Brain
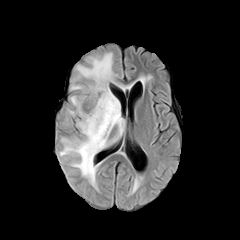
FLAIR MR image.
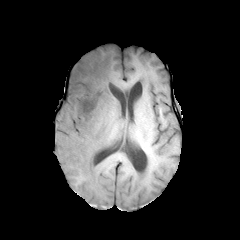
T1-weighted magnetic resonance.
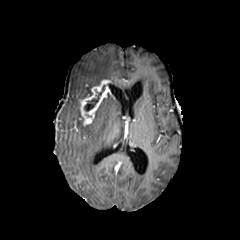
Same slice, post-contrast T1-weighted MR image.
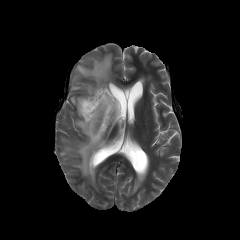
T2-weighted MR of the same slice.
enhancing_tumor:
  - (x1=80, y1=80, x2=110, y2=125)
edema:
  - (x1=60, y1=94, x2=125, y2=185)
  - (x1=70, y1=53, x2=113, y2=119)
non-enhancing_tumor_core:
  - (x1=78, y1=86, x2=94, y2=111)
  - (x1=82, y1=92, x2=101, y2=113)